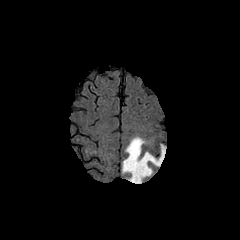
FLAIR MR.
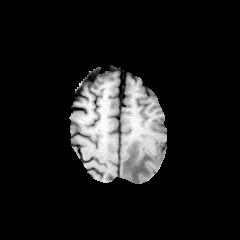
Same slice, T1-weighted MR.
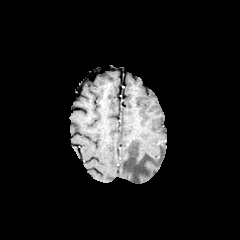
Post-contrast T1-weighted magnetic resonance.
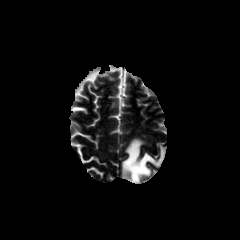
T2-weighted MR image of the same slice.
Edema = (121,137,165,183).